Slice index 535; CT

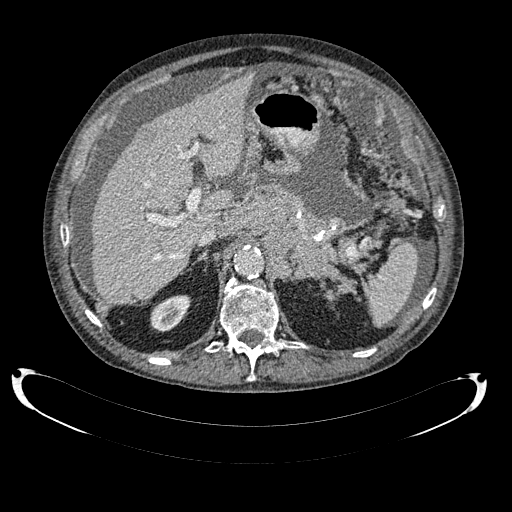

liver lesion: 137 125 156 146 | liver: 92 73 254 306 | kidney: 151 296 189 330